Liver. Image size 512x512. CT scan slice. 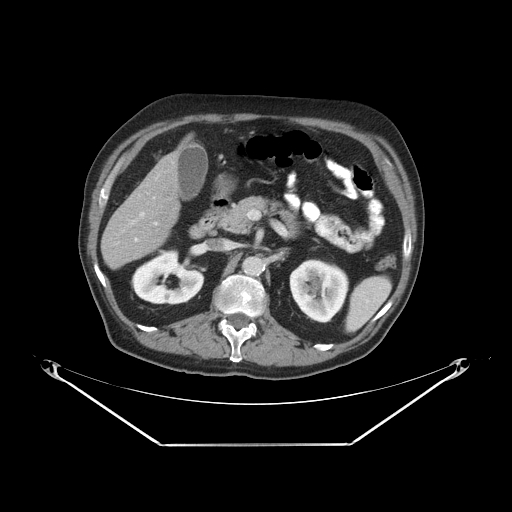 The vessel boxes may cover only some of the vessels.
hepatic vessel: [x1=122, y1=230, x2=124, y2=231], [x1=152, y1=196, x2=155, y2=199], [x1=154, y1=174, x2=159, y2=180], [x1=128, y1=211, x2=144, y2=225], [x1=153, y1=221, x2=158, y2=225], [x1=146, y1=192, x2=148, y2=193], [x1=168, y1=158, x2=174, y2=165], [x1=134, y1=238, x2=138, y2=241]